FLAIR MR image.
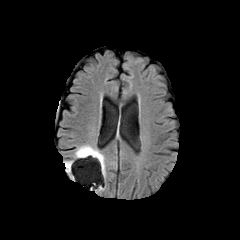
T1-weighted magnetic resonance.
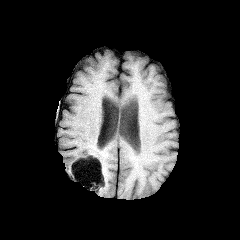
Post-contrast T1-weighted magnetic resonance.
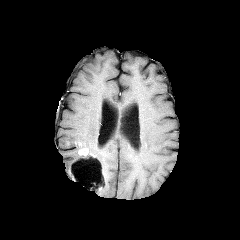
T2-weighted MRI.
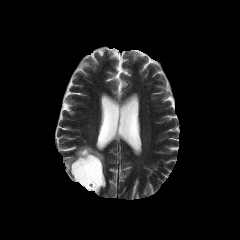
Image size 240x240
enhancing_tumor:
  - 78:148:95:157
edema:
  - 65:158:73:172
  - 73:144:105:179
non-enhancing_tumor_core:
  - 74:151:101:173